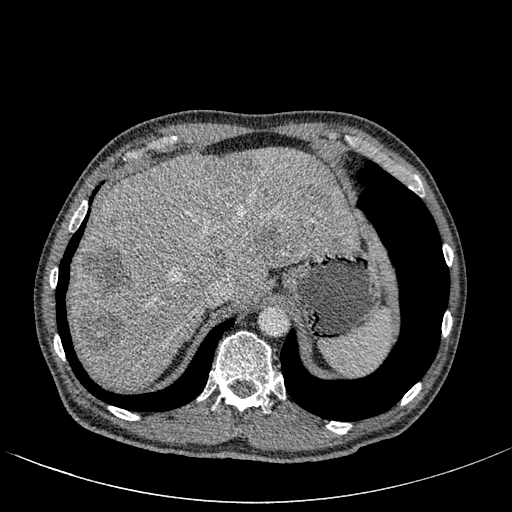 CT scan slice; 512x512
<segmentation>
  <liver>x1=71 y1=147 x2=359 y2=390</liver>
  <focal_liver_lesion>x1=242 y1=155 x2=257 y2=172, x1=207 y1=161 x2=234 y2=186, x1=256 y1=226 x2=284 y2=253, x1=108 y1=217 x2=117 y2=226, x1=84 y1=244 x2=132 y2=295, x1=77 y1=311 x2=124 y2=355, x1=306 y1=189 x2=332 y2=212, x1=215 y1=248 x2=223 y2=261</focal_liver_lesion>
</segmentation>